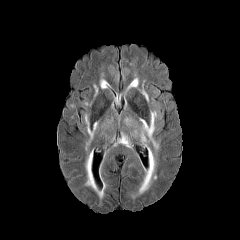
FLAIR MRI.
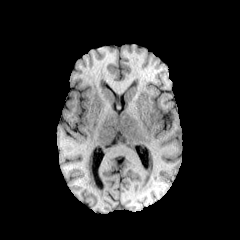
T1-weighted magnetic resonance.
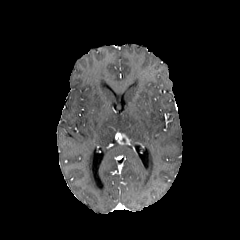
Post-contrast T1-weighted magnetic resonance.
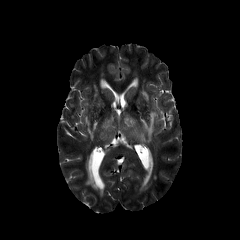
T2-weighted magnetic resonance.
Image size 240x240
6 edema regions appear at [140, 111, 158, 150], [85, 115, 97, 139], [85, 151, 105, 198], [100, 79, 107, 89], [129, 78, 138, 87], [138, 145, 157, 194].